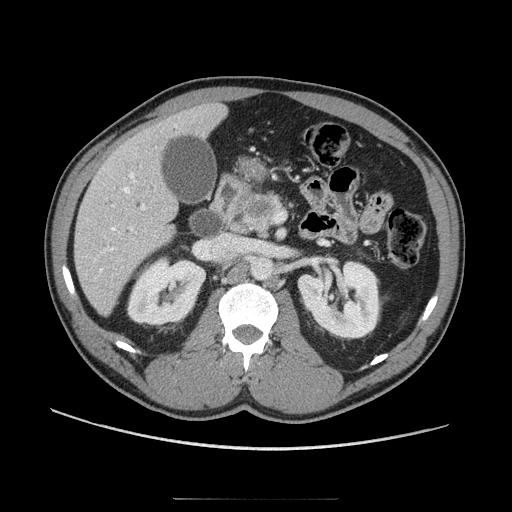
Image size 512x512, Computed tomography

pancreatic tumor: region(242, 195, 275, 218) | pancreas: region(241, 191, 282, 237)